FLAIR magnetic resonance.
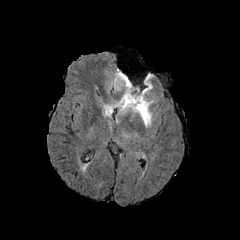
T1-weighted MRI.
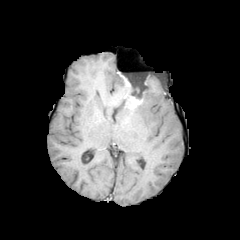
Post-contrast T1-weighted magnetic resonance.
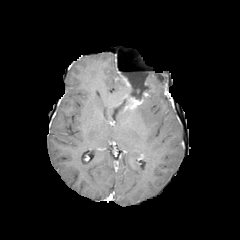
T2-weighted MRI.
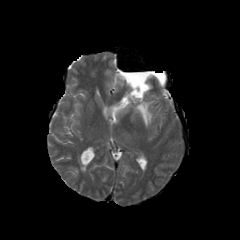
Image size 240x240. Head.
Findings:
* non-enhancing tumor core: 118 98 128 108, 126 78 146 100
* edema: 102 104 119 117, 132 74 154 127, 110 77 129 103
* enhancing tumor: 124 94 142 109